CT slice. Slice 124 of 811.

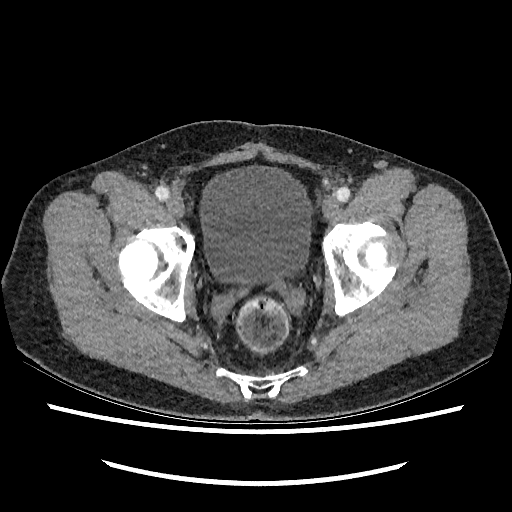
Urinary bladder — [200,164,313,288].